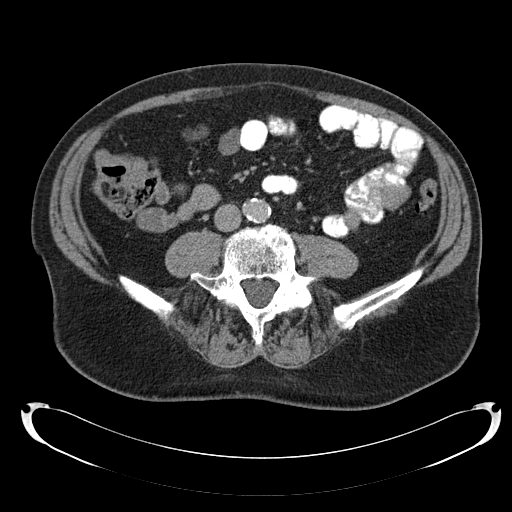
CT slice
Findings:
• colon tumor: (95,149,147,186)